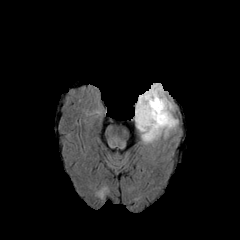
FLAIR MRI.
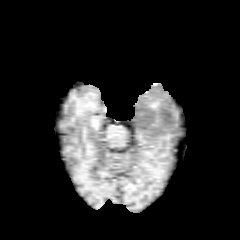
T1-weighted MRI.
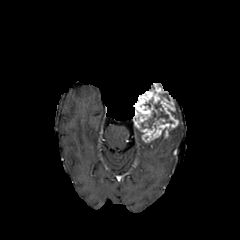
Post-contrast T1-weighted MR.
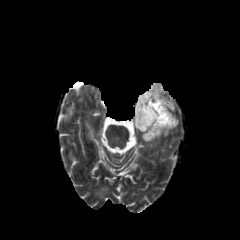
T2-weighted MR.
240x240.
The non-enhancing tumor core is located at (left=140, top=98, right=171, bottom=128). The edema is located at (left=137, top=126, right=176, bottom=144). The enhancing tumor is at (left=134, top=84, right=178, bottom=140).